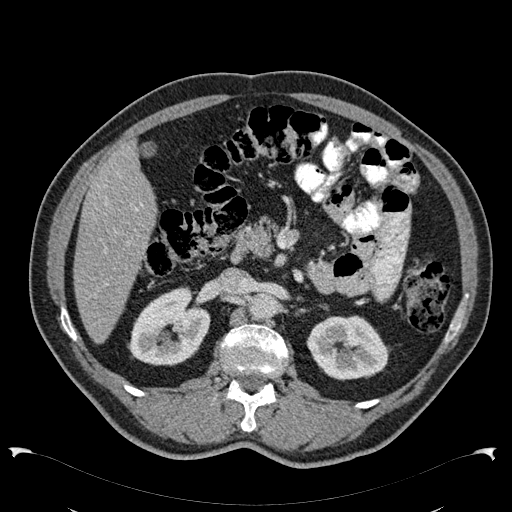
512x512 | Computed tomography
<segmentation>
  <kidney>l=307, t=316, r=387, b=379; l=129, t=287, r=212, b=364</kidney>
  <liver>l=75, t=138, r=156, b=344</liver>
</segmentation>